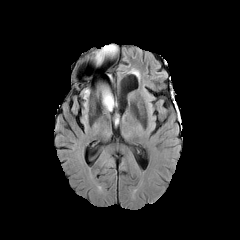
FLAIR MRI.
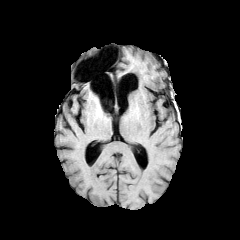
Same slice, T1-weighted MR.
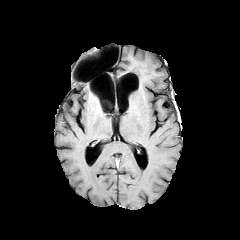
Post-contrast T1-weighted MR image of the same slice.
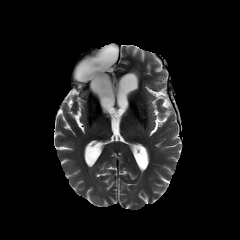
T2-weighted magnetic resonance.
Head
edema: (left=98, top=45, right=116, bottom=55), (left=99, top=86, right=114, bottom=112)